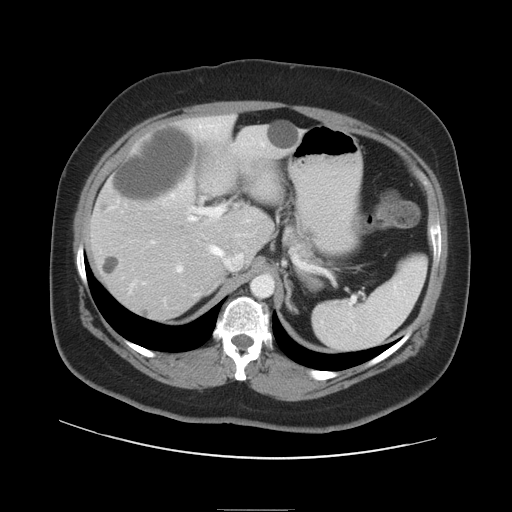 Computed tomography | Liver

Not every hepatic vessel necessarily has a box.
5 hepatic vessel regions are bounded by x1=189 y1=216 x2=195 y2=220, x1=193 y1=207 x2=224 y2=216, x1=208 y1=245 x2=215 y2=248, x1=177 y1=266 x2=181 y2=271, x1=215 y1=247 x2=242 y2=268.